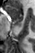 MRI. Image size 35x53. {"anterior_hippocampus": ["left=5, top=5, right=22, bottom=20"], "posterior_hippocampus": ["left=13, top=21, right=21, bottom=25"]}